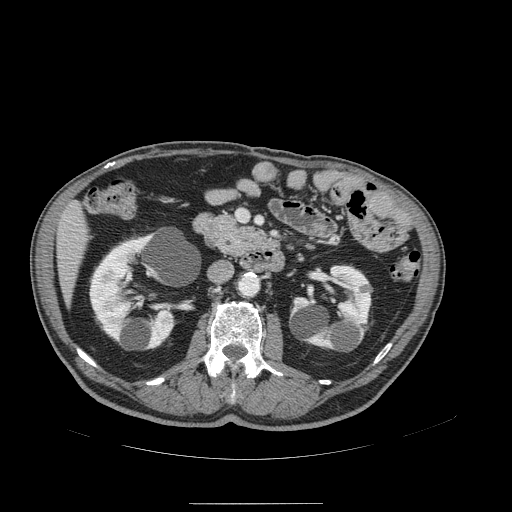
CT slice
pancreas:
  - l=203, t=211, r=283, b=258